Slice 68 of 260. 512x512 px. CT scan slice.

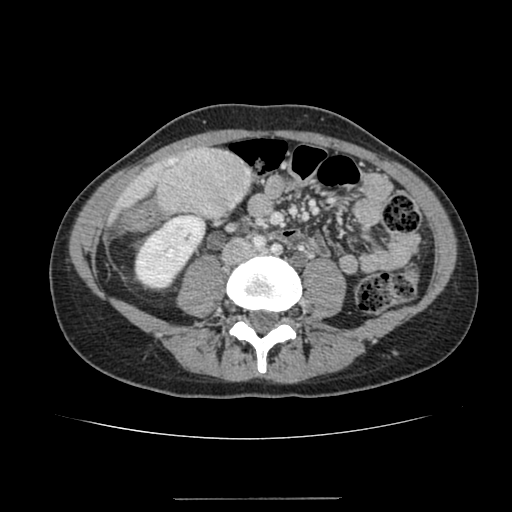 {
  "kidney": [
    "(x1=136, y1=216, x2=204, y2=286)"
  ],
  "liver": [
    "(x1=107, y1=152, x2=186, y2=226)"
  ],
  "focal_liver_lesion": [
    "(x1=157, y1=149, x2=249, y2=215)"
  ]
}